Image size 35x56, Hippocampus, Slice 21 of 34, MR, Image width 35 mm

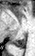

The posterior hippocampus is at 12 36 25 47.